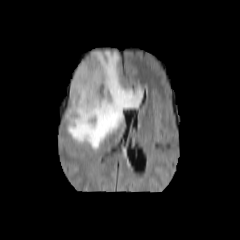
FLAIR MRI.
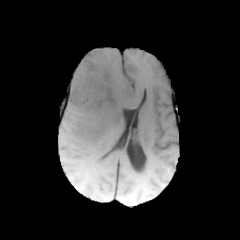
Same slice, T1-weighted MR.
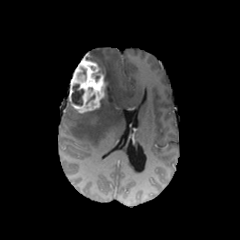
Post-contrast T1-weighted MR.
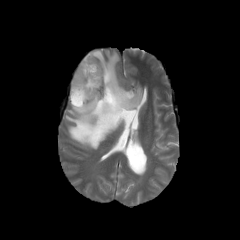
T2-weighted MR image of the same slice.
Head
{"non-enhancing_tumor_core": ["rect(71, 85, 83, 105)", "rect(96, 62, 109, 107)"], "enhancing_tumor": ["rect(68, 53, 106, 113)"], "edema": ["rect(66, 50, 142, 149)"]}